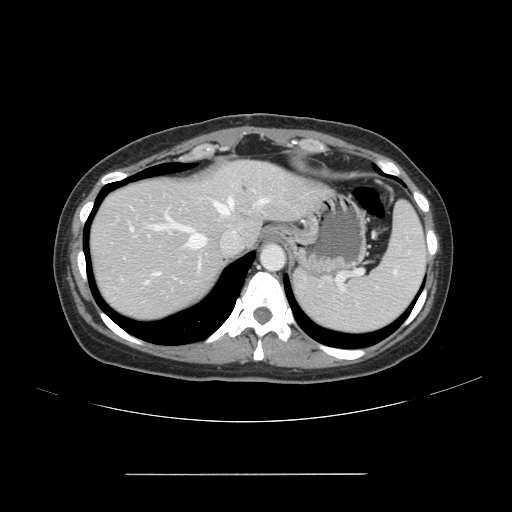
512x512 | Liver | Computed tomography
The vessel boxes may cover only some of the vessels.
Hepatic vessel at box=[153, 225, 165, 230]; box=[258, 199, 267, 204]; box=[130, 227, 133, 230]; box=[215, 199, 233, 214]; box=[165, 214, 205, 247]; box=[152, 273, 159, 275].